FLAIR MR.
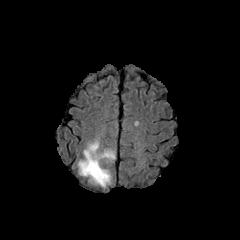
T1-weighted MRI.
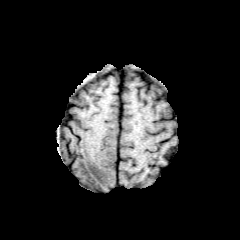
Post-contrast T1-weighted MR.
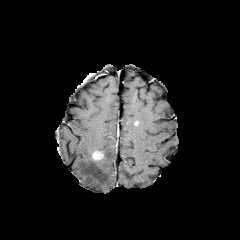
T2-weighted MR image.
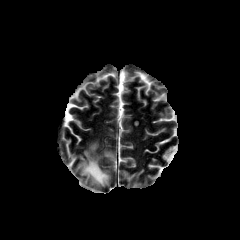
Brain.
{
  "enhancing_tumor": [
    "[92,151,104,160]"
  ],
  "edema": [
    "[77,139,115,188]"
  ]
}